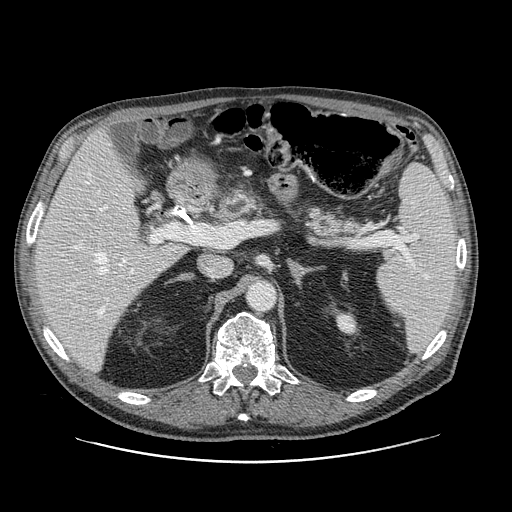
CT | 512x512 px
2 pancreas regions are bounded by {"x1": 305, "y1": 210, "x2": 364, "y2": 240}, {"x1": 220, "y1": 193, "x2": 257, "y2": 222}.